Slice 89 of 155, Head
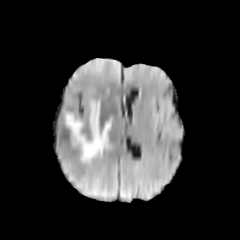
FLAIR magnetic resonance.
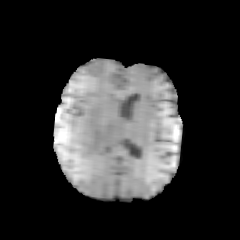
Same slice, T1-weighted MR.
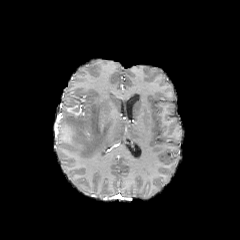
Post-contrast T1-weighted MR.
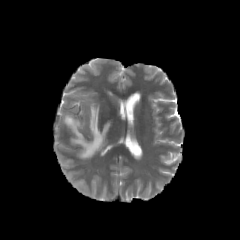
T2-weighted MR image.
<segmentation>
  <edema>x1=63 y1=101 x2=113 y2=161</edema>
</segmentation>